FLAIR MR.
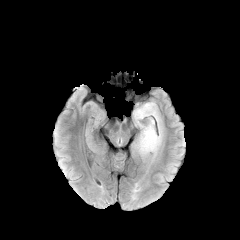
T1-weighted MR.
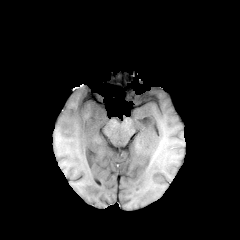
Post-contrast T1-weighted magnetic resonance.
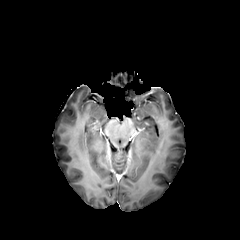
T2-weighted magnetic resonance.
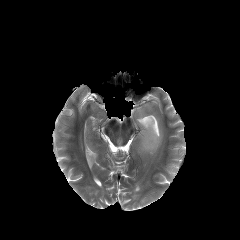
Head
<segmentation>
  <edema>[134, 102, 163, 154]</edema>
</segmentation>